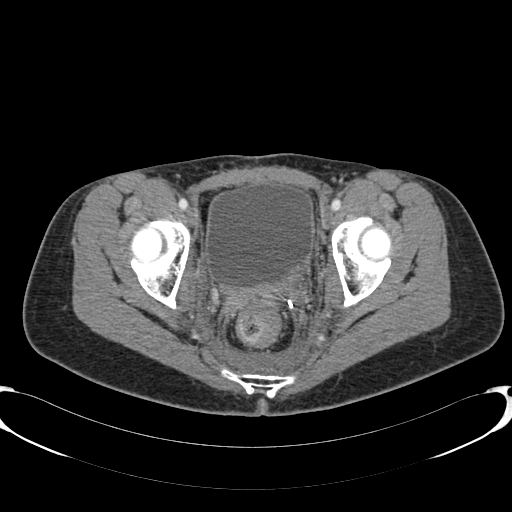
Computed tomography

* urinary bladder: (207,184,311,286)